FLAIR MR.
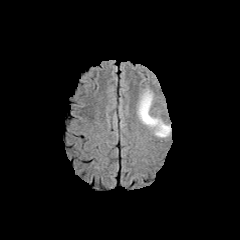
T1-weighted magnetic resonance.
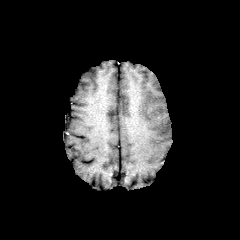
Post-contrast T1-weighted magnetic resonance.
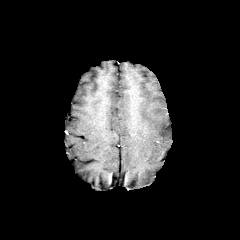
T2-weighted MR image.
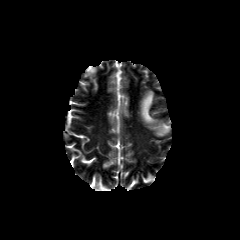
240x240 px; Head
The edema is at (137, 88, 171, 137).